Image size 512x512 | Liver | CT scan slice 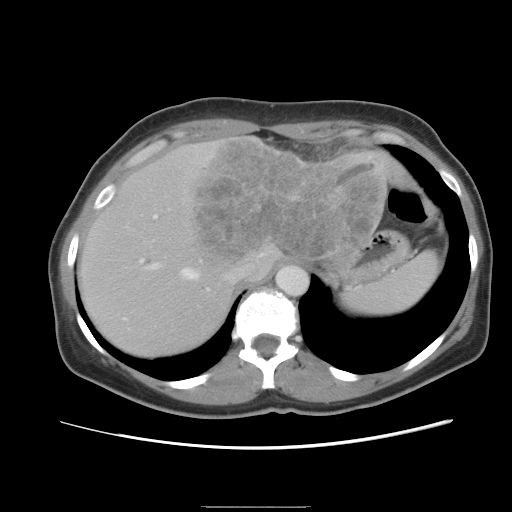
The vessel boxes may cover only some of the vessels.
liver_tumor:
  - <box>191,136,381,268</box>
hepatic_vessel:
  - <box>147,263,156,268</box>
  - <box>181,268,196,278</box>
  - <box>223,256,262,283</box>
  - <box>140,258,142,260</box>
  - <box>153,215,156,217</box>